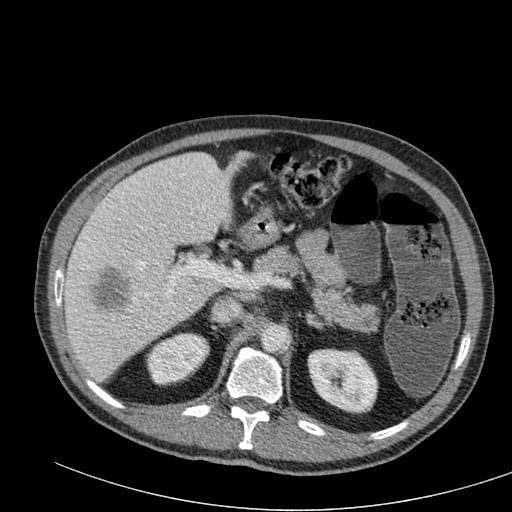
CT image.
Segmented structures:
• hepatic lesion: l=93, t=266, r=130, b=309
• kidney: l=309, t=350, r=376, b=411; l=148, t=334, r=206, b=383
• liver: l=60, t=153, r=247, b=381